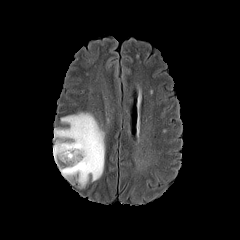
FLAIR MR.
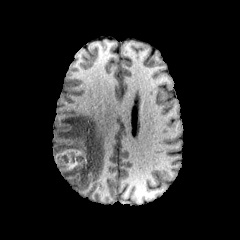
Same slice, T1-weighted magnetic resonance.
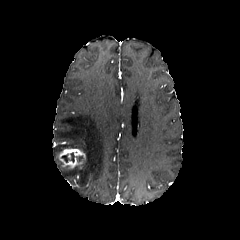
Post-contrast T1-weighted MRI.
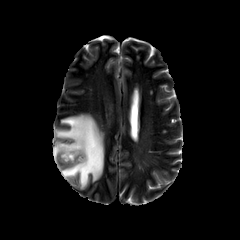
Same slice, T2-weighted MR.
edema:
  - box(52, 112, 105, 188)
non-enhancing_tumor_core:
  - box(54, 148, 70, 171)
enhancing_tumor:
  - box(58, 148, 85, 169)